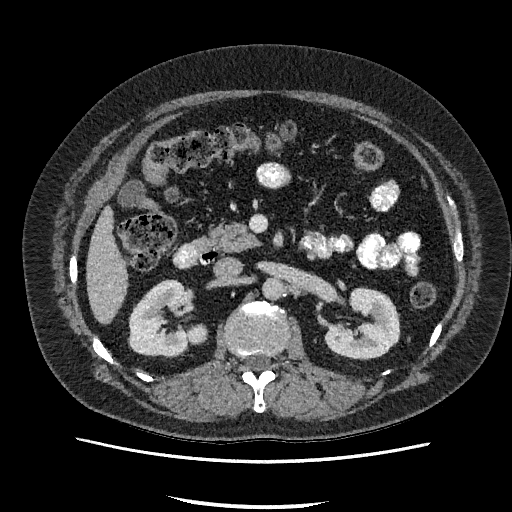

Liver | CT slice

<segmentation>
  <liver>86 207 128 323</liver>
  <kidney>130 281 204 355, 326 289 398 357</kidney>
</segmentation>